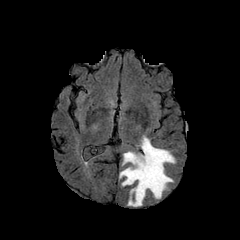
FLAIR MRI.
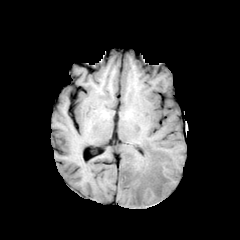
T1-weighted MR image.
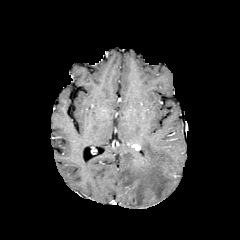
Same slice, post-contrast T1-weighted MR.
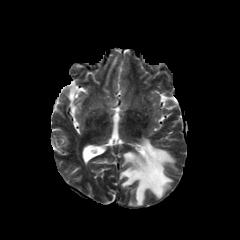
Same slice, T2-weighted magnetic resonance.
Edema: bounding box 119,136,175,206.
Enhancing tumor: bounding box 131,155,147,164.